Slice 193 of 427. 512x512 px. CT slice. 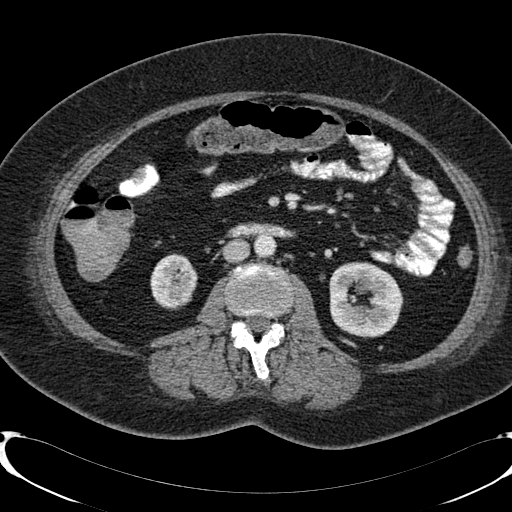

Kidney — [x1=152, y1=255, x2=196, y2=307], [x1=330, y1=263, x2=401, y2=335].